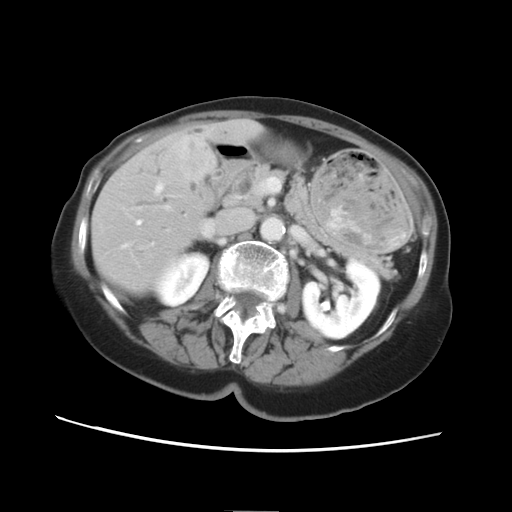 Computed tomography | Liver
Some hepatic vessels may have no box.
Liver tumor at box=[157, 134, 213, 182].